Field of view 360 mm wide, 0.80 mm slice spacing | CT

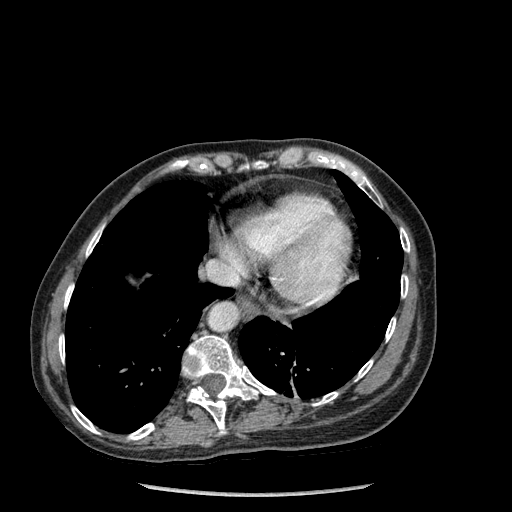
bone:
  - region(182, 335, 275, 434)
  - region(400, 227, 410, 252)
  - region(58, 334, 64, 363)
  - region(71, 406, 99, 434)
  - region(127, 423, 154, 440)
  - region(254, 161, 266, 168)
  - region(355, 360, 373, 381)
  - region(64, 284, 74, 308)
  - region(329, 158, 377, 197)
  - region(312, 392, 338, 405)
  - region(86, 225, 103, 256)
  - region(401, 274, 408, 297)
  - region(385, 317, 395, 341)
lung:
  - region(65, 180, 233, 433)
  - region(238, 171, 402, 398)